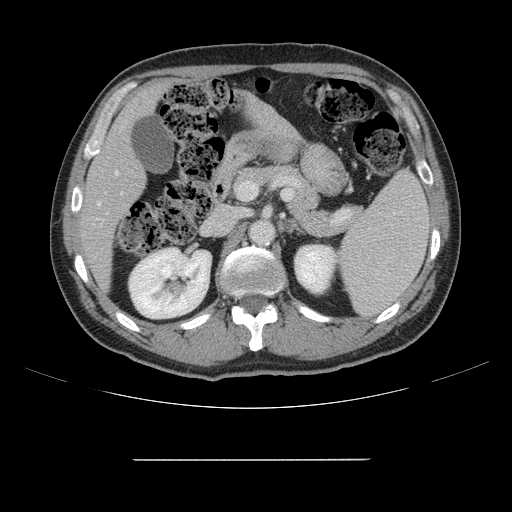
Abdomen, CT image
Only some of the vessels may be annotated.
hepatic_vessel:
  - [x1=121, y1=192, x2=122, y2=194]
  - [x1=106, y1=212, x2=107, y2=214]
  - [x1=101, y1=221, x2=102, y2=223]
  - [x1=116, y1=172, x2=118, y2=175]
  - [x1=99, y1=219, x2=102, y2=219]
  - [x1=98, y1=203, x2=99, y2=205]